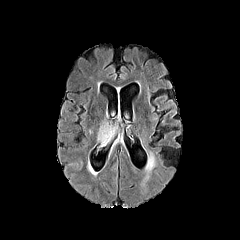
FLAIR MR image.
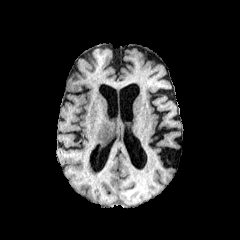
Same slice, T1-weighted MR image.
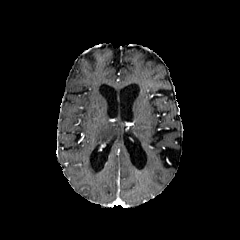
Post-contrast T1-weighted MR image.
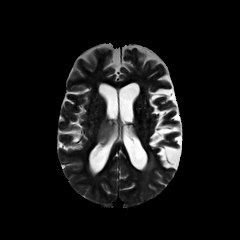
T2-weighted MR image.
Head
2 edema regions are located at rect(86, 159, 96, 176); rect(96, 122, 114, 143).